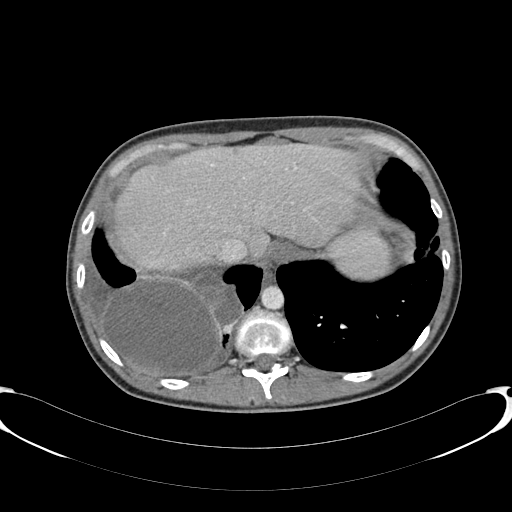

Computed tomography

The liver appears at x1=116 y1=144 x2=367 y2=270.